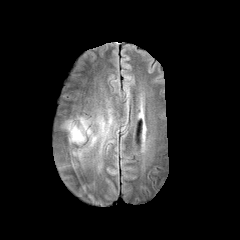
FLAIR MR.
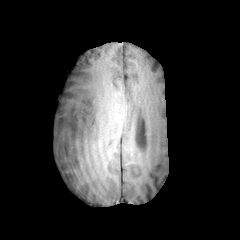
Same slice, T1-weighted MR.
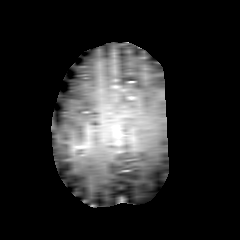
Post-contrast T1-weighted MR of the same slice.
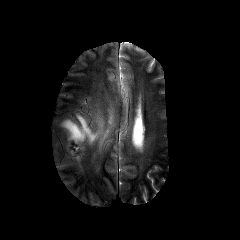
Same slice, T2-weighted magnetic resonance.
Edema: 64 116 95 147.
Non-enhancing tumor core: 76 148 86 155.